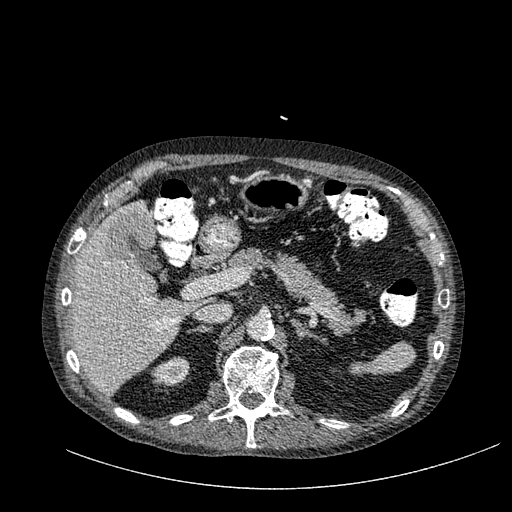

Abdomen; Image size 512x512; CT scan slice

Liver lesion = region(104, 210, 152, 266).
Kidney = region(151, 356, 189, 386).
Liver = region(72, 202, 213, 393).